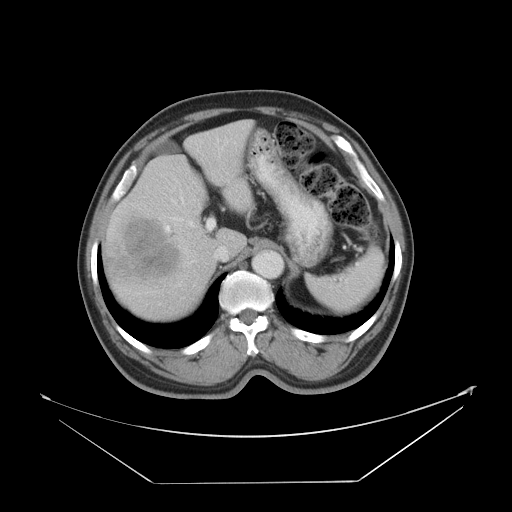 Computed tomography
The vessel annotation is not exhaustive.
14 hepatic vessel regions are bounded by {"x1": 171, "y1": 217, "x2": 182, "y2": 225}, {"x1": 170, "y1": 189, "x2": 173, "y2": 192}, {"x1": 188, "y1": 199, "x2": 195, "y2": 202}, {"x1": 187, "y1": 221, "x2": 193, "y2": 226}, {"x1": 163, "y1": 215, "x2": 164, "y2": 218}, {"x1": 199, "y1": 140, "x2": 202, "y2": 143}, {"x1": 208, "y1": 219, "x2": 213, "y2": 229}, {"x1": 216, "y1": 137, "x2": 226, "y2": 151}, {"x1": 171, "y1": 199, "x2": 176, "y2": 203}, {"x1": 176, "y1": 284, "x2": 179, "y2": 286}, {"x1": 165, "y1": 226, "x2": 169, "y2": 231}, {"x1": 186, "y1": 260, "x2": 194, "y2": 264}, {"x1": 197, "y1": 148, "x2": 198, "y2": 150}, {"x1": 179, "y1": 190, "x2": 186, "y2": 204}. The liver tumor lies within {"x1": 125, "y1": 218, "x2": 179, "y2": 278}.